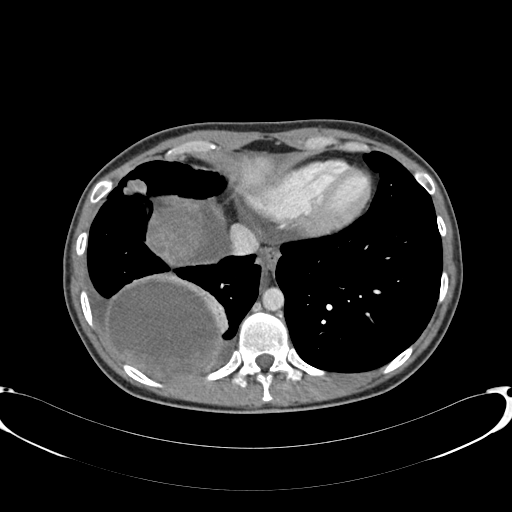
Abdomen | 512x512 | CT slice
The liver is located at (240,158,273,190).